Pelvis. Slice 35 of 193. Computed tomography. Image size 512x512. 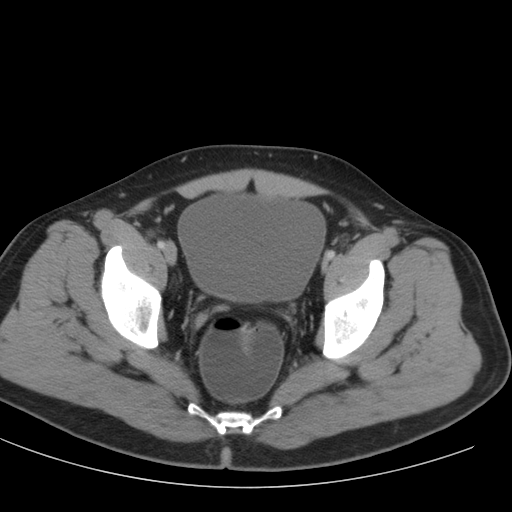 urinary bladder: 180,190,325,302